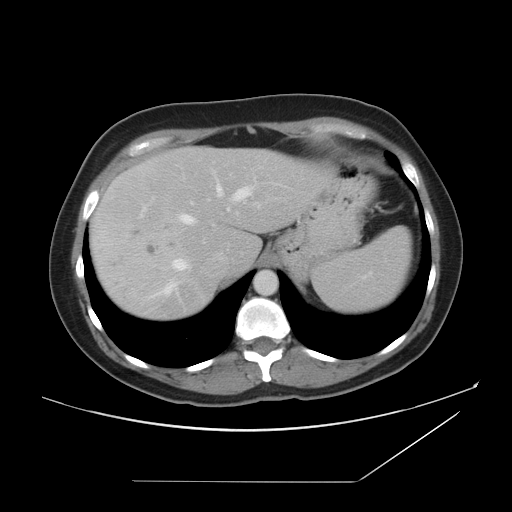

CT scan slice
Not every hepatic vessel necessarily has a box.
hepatic vessel: 172, 259, 190, 270; 236, 212, 238, 214; 180, 214, 194, 223; 126, 234, 128, 235; 234, 187, 250, 200; 227, 208, 229, 210; 213, 171, 222, 196; 138, 205, 147, 218; 202, 240, 203, 242